Slice 54 of 103, Abdomen, Computed tomography
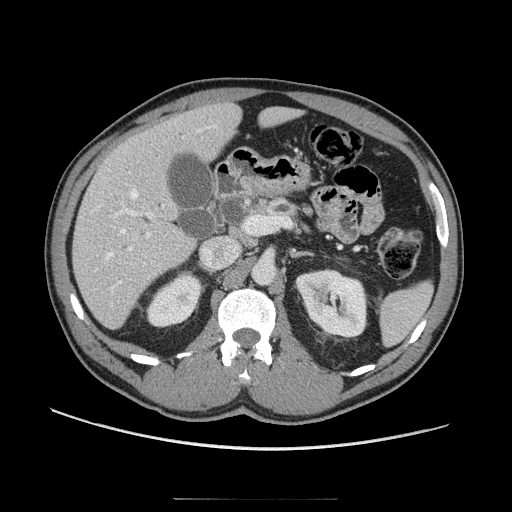

Pancreas: x1=247, y1=196, x2=300, y2=218.